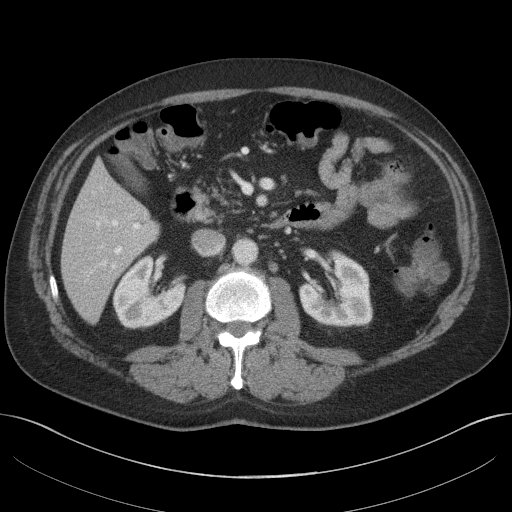 CT slice

kidney:
  - (left=300, top=254, right=370, bottom=324)
  - (left=114, top=257, right=183, bottom=326)
liver:
  - (left=60, top=161, right=157, bottom=322)